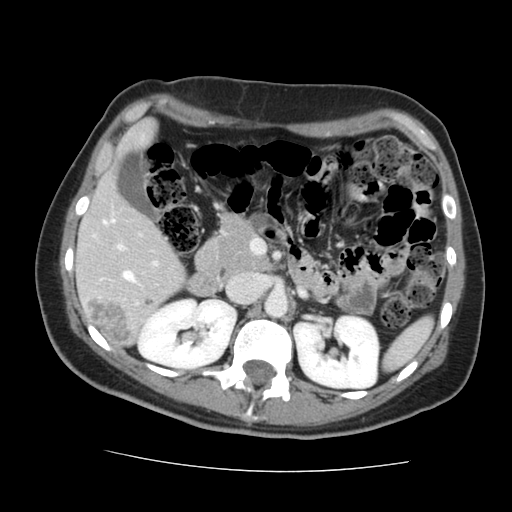
Abdomen | Computed tomography | Image size 512x512
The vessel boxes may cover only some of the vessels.
5 hepatic vessel regions are located at {"x1": 117, "y1": 246, "x2": 122, "y2": 249}, {"x1": 152, "y1": 262, "x2": 156, "y2": 265}, {"x1": 123, "y1": 272, "x2": 134, "y2": 282}, {"x1": 103, "y1": 221, "x2": 106, "y2": 223}, {"x1": 111, "y1": 219, "x2": 114, "y2": 222}. The liver tumor is at {"x1": 89, "y1": 300, "x2": 132, "y2": 342}.